CT scan slice, Slice 117/164
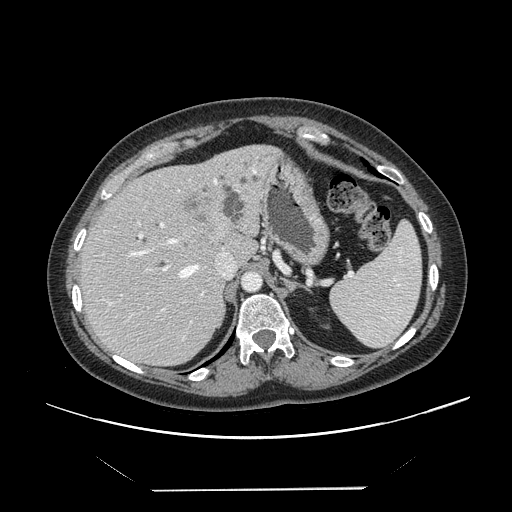
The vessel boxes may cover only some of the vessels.
Annotated regions:
* hepatic vessel: l=160, t=308, r=165, b=313; l=160, t=223, r=164, b=227; l=105, t=300, r=111, b=304; l=147, t=269, r=150, b=269; l=164, t=238, r=179, b=244; l=130, t=314, r=132, b=317; l=178, t=264, r=199, b=278; l=128, t=248, r=153, b=256; l=215, t=248, r=236, b=278; l=159, t=265, r=169, b=271; l=213, t=178, r=217, b=185; l=139, t=233, r=142, b=236; l=138, t=222, r=139, b=224
* liver tumor: l=180, t=187, r=218, b=231